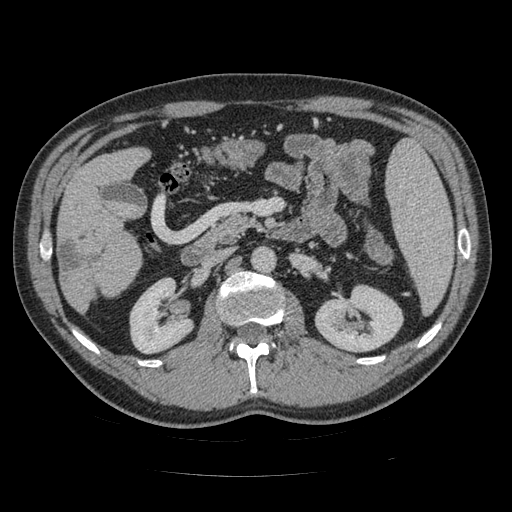

Abdomen; CT; Image size 512x512

Annotated regions:
• pancreas: 200,214,256,246